CT image 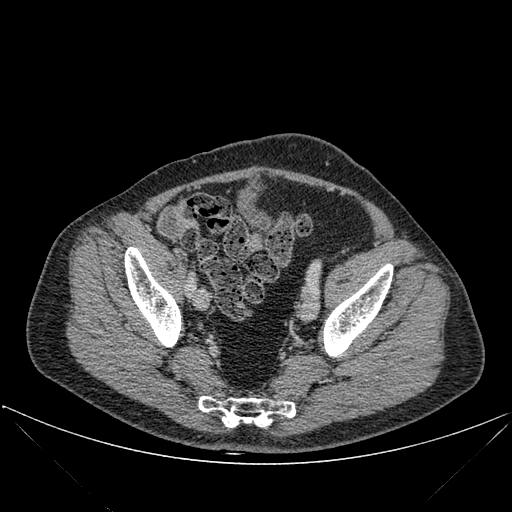 {
  "bone": [
    "x1=199, y1=396, x2=295, y2=427",
    "x1=323, y1=264, x2=392, y2=356",
    "x1=125, y1=247, x2=180, y2=346"
  ]
}